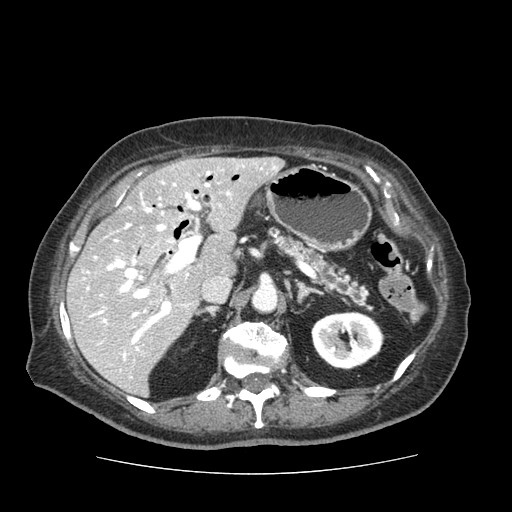
CT image

Pancreas: bounding box 272:233:366:304.